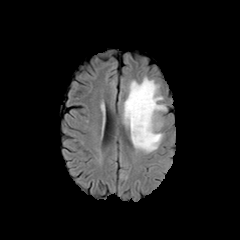
FLAIR magnetic resonance.
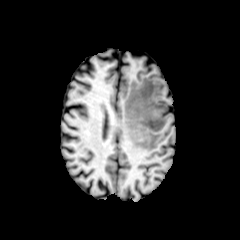
T1-weighted MRI of the same slice.
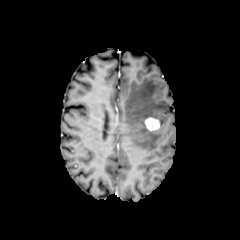
Post-contrast T1-weighted MR image.
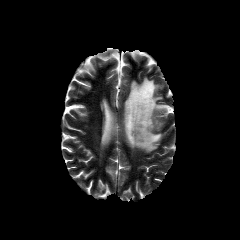
T2-weighted magnetic resonance.
Brain
enhancing tumor: 144 117 160 130 | edema: 124 77 167 152